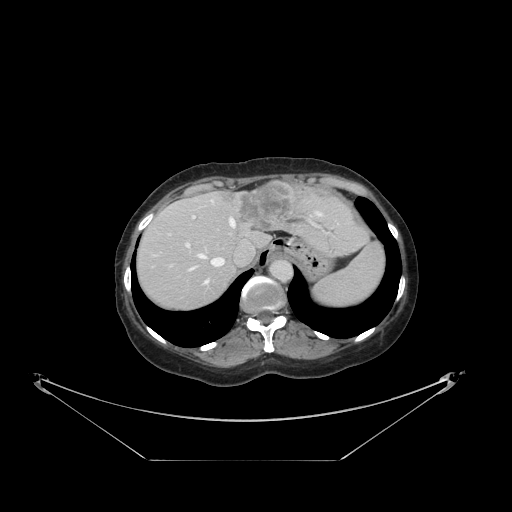
512x512 px; Abdomen; CT scan slice

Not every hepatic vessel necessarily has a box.
liver_tumor:
  - bbox=[221, 182, 296, 230]
hepatic_vessel:
  - bbox=[211, 257, 225, 266]
  - bbox=[197, 253, 206, 258]
  - bbox=[185, 242, 189, 247]
  - bbox=[318, 213, 322, 215]
  - bbox=[228, 218, 235, 228]
  - bbox=[188, 267, 195, 270]
  - bbox=[235, 244, 254, 264]
  - bbox=[203, 279, 208, 284]
  - bbox=[193, 216, 194, 218]